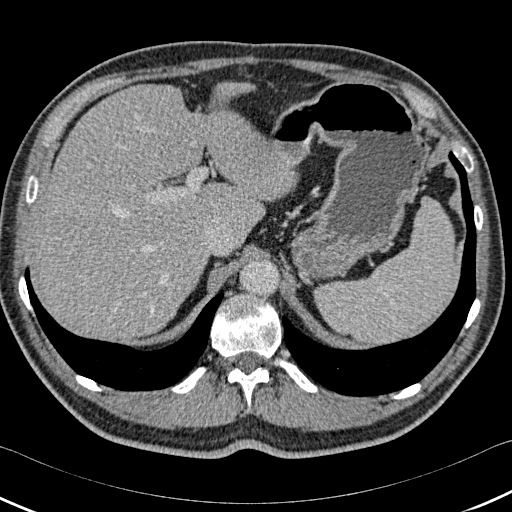
CT slice
2 lung regions appear at [x1=282, y1=151, x2=476, y2=396], [x1=25, y1=267, x2=223, y2=391]. 2 liver regions appear at [x1=218, y1=83, x2=239, y2=100], [x1=35, y1=84, x2=295, y2=340]. 11 bone regions are bounded by [x1=228, y1=368, x2=268, y2=407], [x1=465, y1=299, x2=480, y2=327], [x1=26, y1=176, x2=38, y2=203], [x1=474, y1=205, x2=482, y2=229], [x1=275, y1=359, x2=317, y2=392], [x1=453, y1=145, x2=473, y2=172], [x1=211, y1=295, x2=280, y2=358], [x1=76, y1=375, x2=101, y2=391], [x1=393, y1=384, x2=420, y2=399], [x1=172, y1=367, x2=205, y2=393], [x1=19, y1=277, x2=31, y2=309].